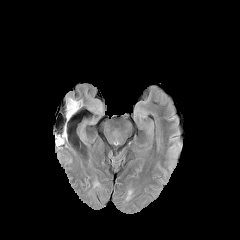
FLAIR magnetic resonance.
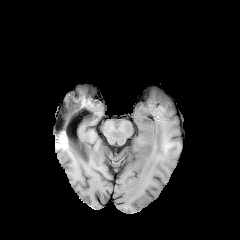
T1-weighted MR image.
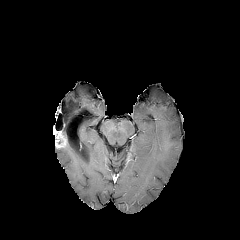
Post-contrast T1-weighted MR.
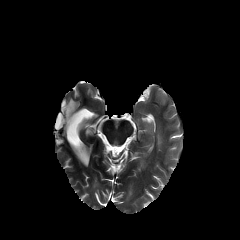
T2-weighted magnetic resonance.
Image size 240x240
Edema: bounding box {"x1": 66, "y1": 98, "x2": 81, "y2": 121}.
Non-enhancing tumor core: bounding box {"x1": 55, "y1": 133, "x2": 66, "y2": 145}.